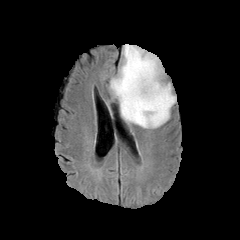
FLAIR MRI.
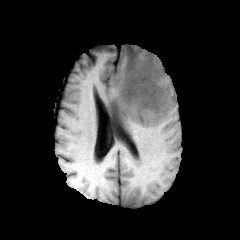
Same slice, T1-weighted magnetic resonance.
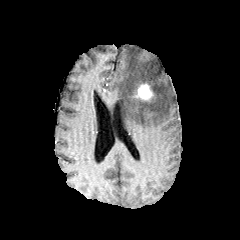
Post-contrast T1-weighted magnetic resonance.
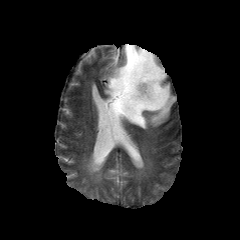
T2-weighted MRI of the same slice.
Head
Edema: bounding box <bbox>107, 44, 176, 128</bbox>.
Enhancing tumor: bounding box <bbox>132, 82, 154, 101</bbox>.